FLAIR magnetic resonance.
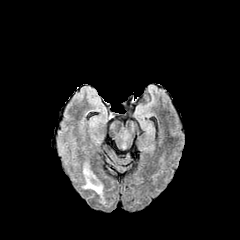
T1-weighted MR.
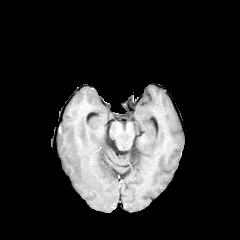
Post-contrast T1-weighted MR image.
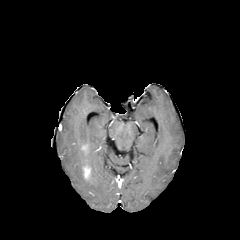
T2-weighted MR.
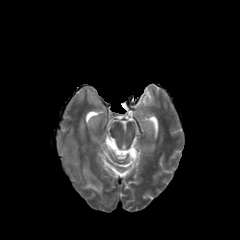
240x240 px; Head
The edema is located at [82,171,103,200]. The enhancing tumor appears at [83,166,91,179].